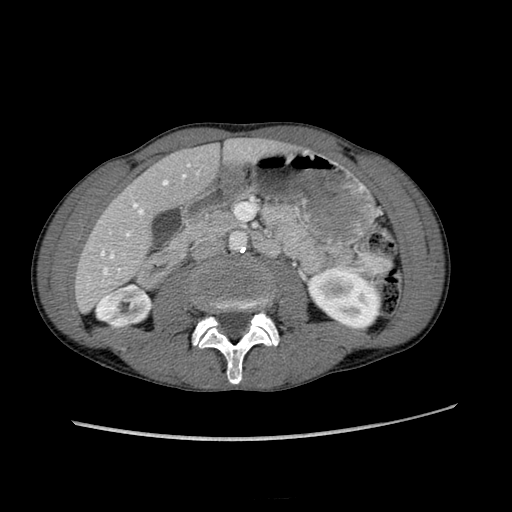
CT slice

kidney:
  - 96 285 150 326
  - 309 268 378 327
liver:
  - 78 139 281 300